CT image. Slice index 235. 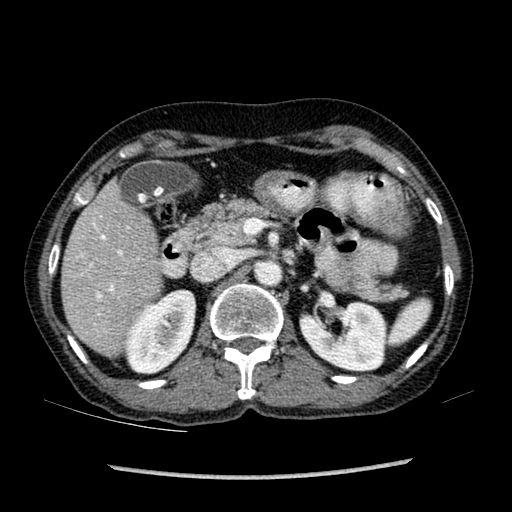
Liver: bounding box {"x1": 62, "y1": 191, "x2": 157, "y2": 348}.
Kidney: bounding box {"x1": 301, "y1": 302, "x2": 384, "y2": 369}, {"x1": 126, "y1": 291, "x2": 195, "y2": 372}.